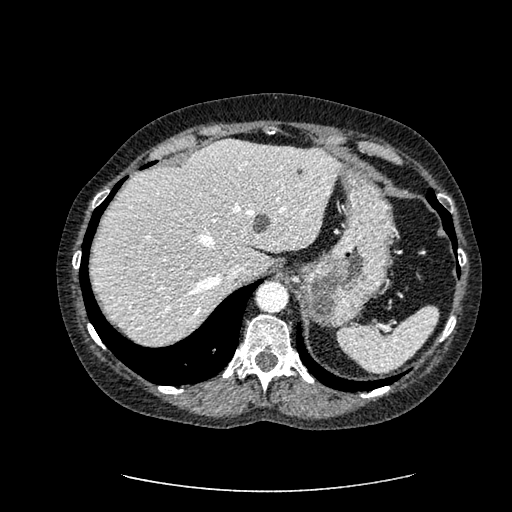
CT scan slice

{
  "liver": [
    "l=89, t=139, r=338, b=344"
  ],
  "focal_liver_lesion": [
    "l=295, t=147, r=309, b=151",
    "l=252, t=213, r=270, b=233"
  ]
}